FLAIR magnetic resonance.
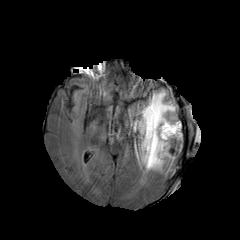
T1-weighted MR.
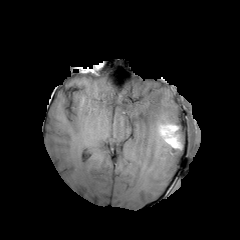
Post-contrast T1-weighted MRI.
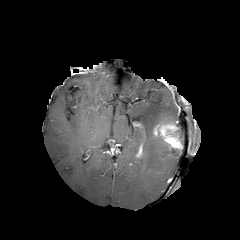
T2-weighted MRI.
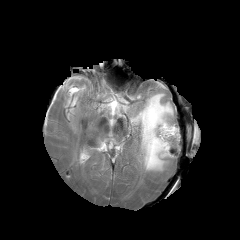
The non-enhancing tumor core is bounded by left=172, top=127, right=180, bottom=148. The edema appears at left=128, top=89, right=181, bottom=172. The enhancing tumor is at left=154, top=123, right=178, bottom=147.